Image size 512x512; Slice 143/151; CT image 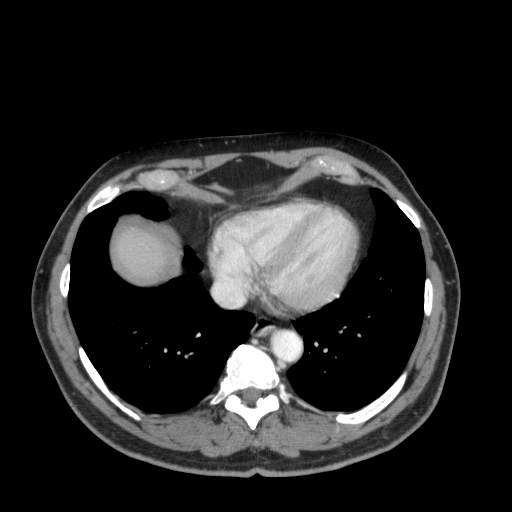
{"liver": ["bbox=[116, 228, 165, 279]"]}